FLAIR MR.
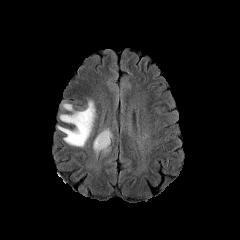
T1-weighted MRI.
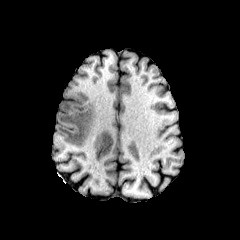
Post-contrast T1-weighted MR image.
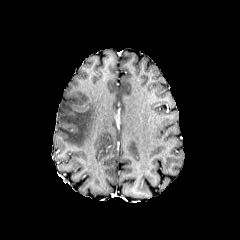
T2-weighted MRI.
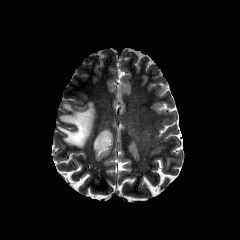
240x240 px | Head
{
  "edema": [
    "x1=58, y1=101, x2=95, y2=147",
    "x1=93, y1=129, x2=112, y2=152"
  ]
}